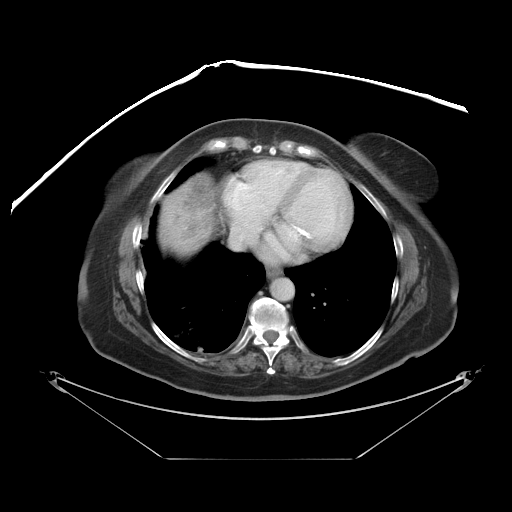 CT

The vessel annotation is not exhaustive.
Hepatic vessel: bounding box (230,225,263,249).
Liver tumor: bounding box (174,179,212,241).